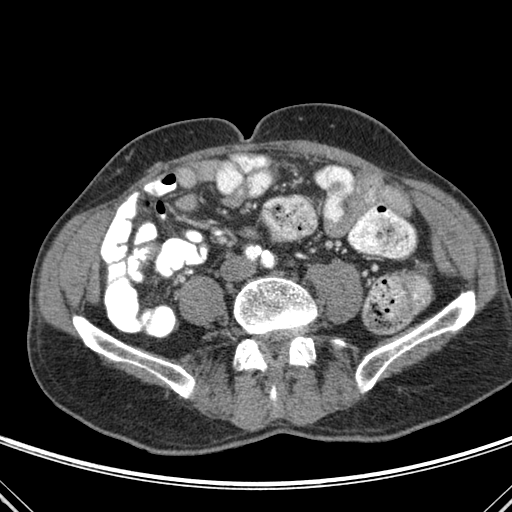

512x512, Computed tomography
- bone: 333, 339, 344, 345; 355, 291, 476, 392; 73, 316, 195, 397; 234, 339, 267, 371; 270, 384, 277, 405; 234, 276, 316, 334; 286, 336, 315, 366